Head | Slice index 90
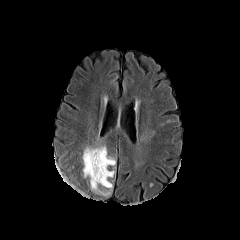
FLAIR magnetic resonance.
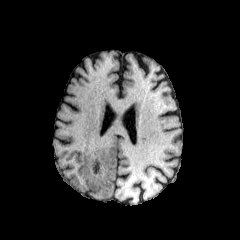
T1-weighted MRI of the same slice.
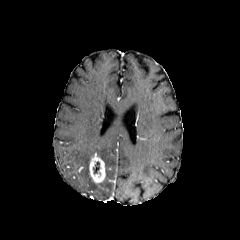
Post-contrast T1-weighted MR.
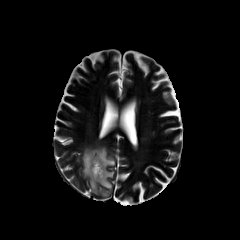
T2-weighted magnetic resonance.
{"enhancing_tumor": ["(89,153,106,183)"], "edema": ["(90,179,99,191)", "(81,147,115,178)", "(99,180,111,196)"], "non-enhancing_tumor_core": ["(93,161,100,173)"]}